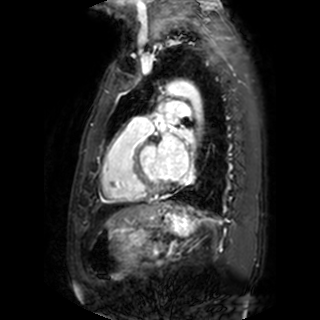

Magnetic resonance; Heart
left atrium: 179,130,193,140; 157,132,188,179; 166,115,175,123